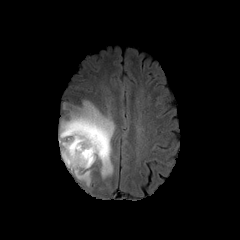
FLAIR MR.
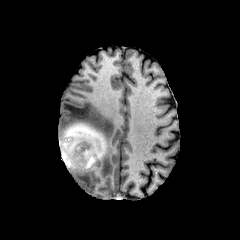
T1-weighted MRI.
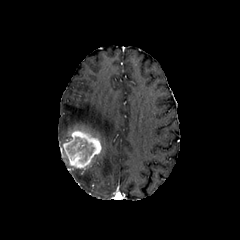
Post-contrast T1-weighted MRI.
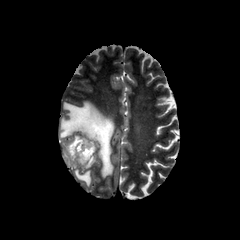
T2-weighted magnetic resonance.
Brain
{"enhancing_tumor": ["(66, 131, 100, 167)"], "non-enhancing_tumor_core": ["(60, 144, 83, 169)", "(68, 125, 106, 168)", "(65, 137, 94, 163)"], "edema": ["(75, 171, 90, 186)", "(59, 100, 114, 176)"]}